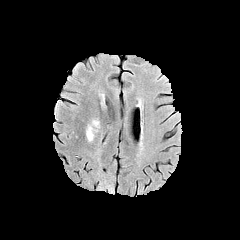
FLAIR MR.
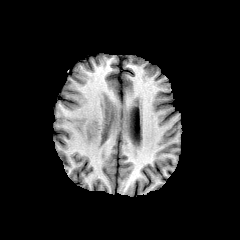
T1-weighted MR.
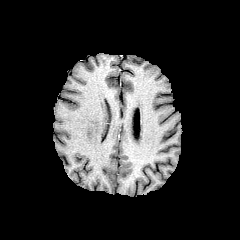
Post-contrast T1-weighted MRI.
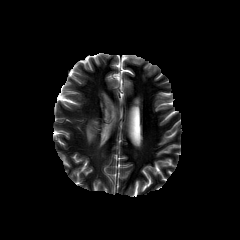
T2-weighted MR image of the same slice.
Findings:
* edema: region(86, 120, 99, 141)